CT slice. Slice index 58.

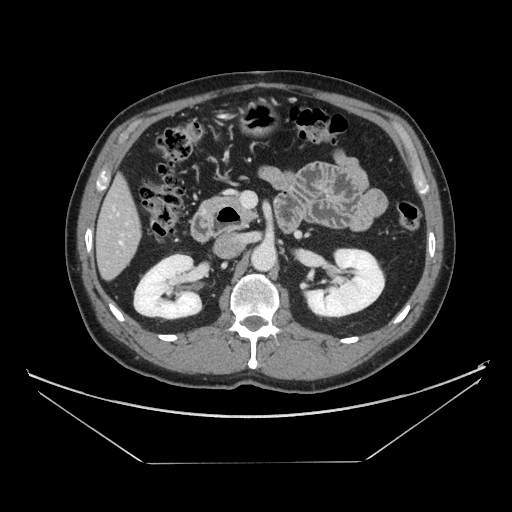
• pancreas: bbox=[224, 195, 255, 222]